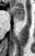

MR; Medial temporal lobe

Anterior hippocampus: bounding box {"x1": 11, "y1": 6, "x2": 24, "y2": 20}.